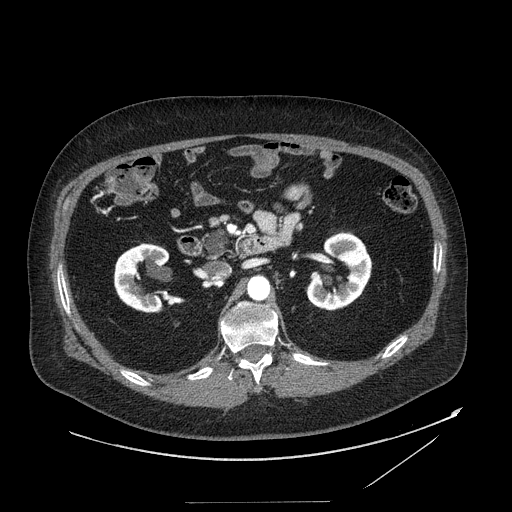

CT slice; Abdomen

Annotated regions:
• pancreas: 203, 228, 230, 260
• pancreatic tumor: 207, 230, 225, 253